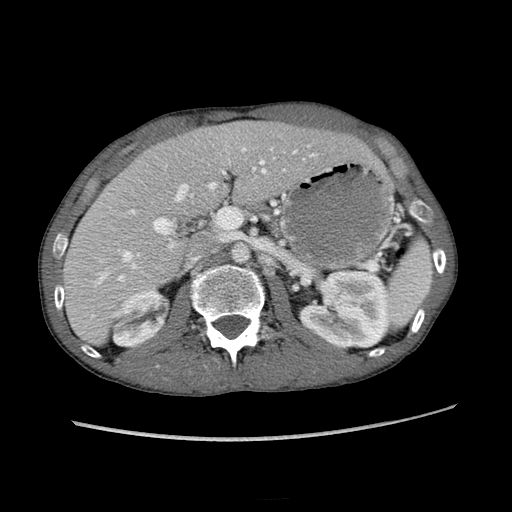

CT scan slice
The liver appears at {"x1": 61, "y1": 120, "x2": 376, "y2": 346}. 2 kidney regions are bounded by {"x1": 114, "y1": 289, "x2": 166, "y2": 345}, {"x1": 301, "y1": 272, "x2": 390, "y2": 346}.